512x512 | Slice 69 of 138 | CT image

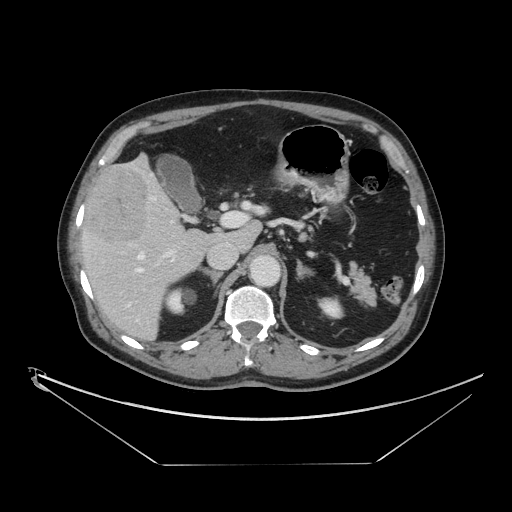

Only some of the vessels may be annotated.
Hepatic vessel — rect(149, 197, 155, 200); rect(137, 268, 142, 271); rect(138, 253, 144, 259); rect(136, 319, 137, 321); rect(171, 220, 172, 222); rect(130, 244, 131, 245); rect(125, 302, 131, 307); rect(164, 250, 175, 261).
Liver tumor — rect(85, 165, 148, 244).